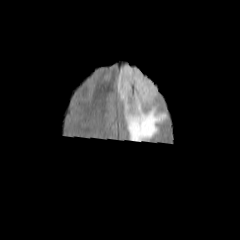
FLAIR MR.
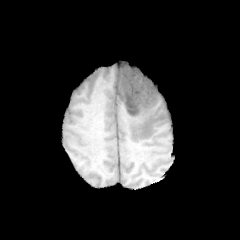
Same slice, T1-weighted MRI.
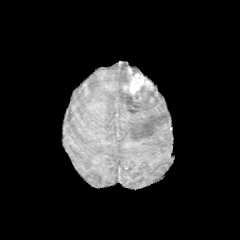
Post-contrast T1-weighted MR image.
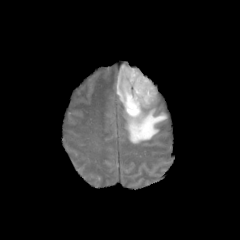
T2-weighted MR image of the same slice.
Brain | 240x240 px
Enhancing tumor at box=[122, 67, 153, 101].
Edema at box=[116, 63, 167, 142].
Non-enhancing tumor core at box=[126, 82, 156, 106].